Computed tomography; Slice 20 of 39; Field of view 400 mm wide, 5.00 mm slice spacing 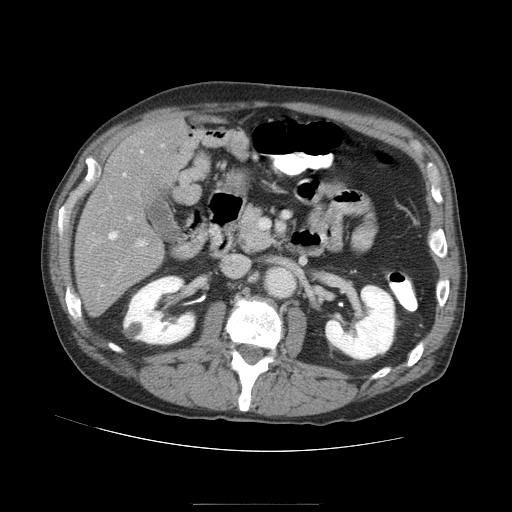

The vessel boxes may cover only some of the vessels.
Hepatic vessel at x1=109 y1=232 x2=116 y2=239, x1=137 y1=240 x2=146 y2=245, x1=123 y1=173 x2=125 y2=176, x1=128 y1=217 x2=130 y2=218, x1=140 y1=150 x2=142 y2=152.